Computed tomography. Abdomen. 512x512. Slice index 46.

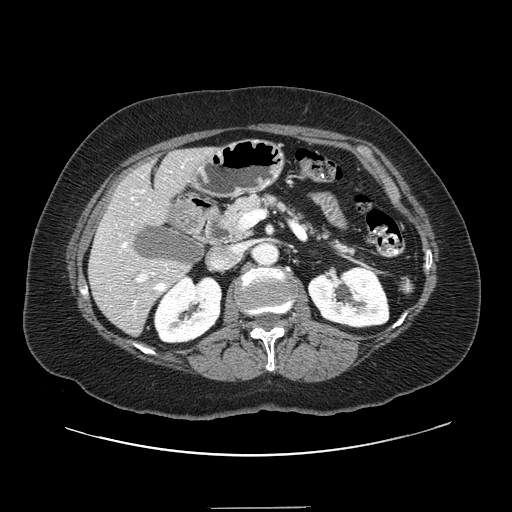

pancreas: x1=213 y1=194 x2=358 y2=258